512x512 px, CT image 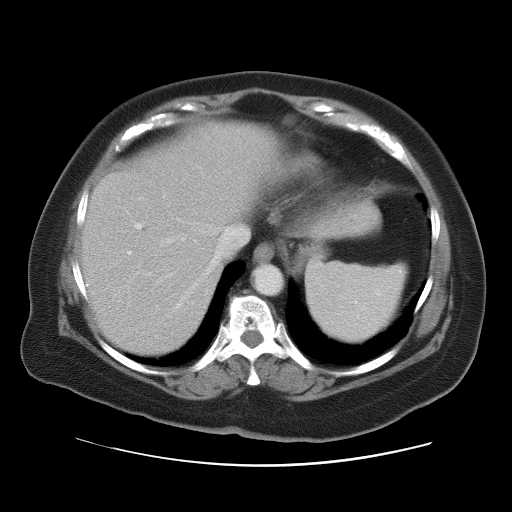
* spleen: (306, 262, 405, 344)